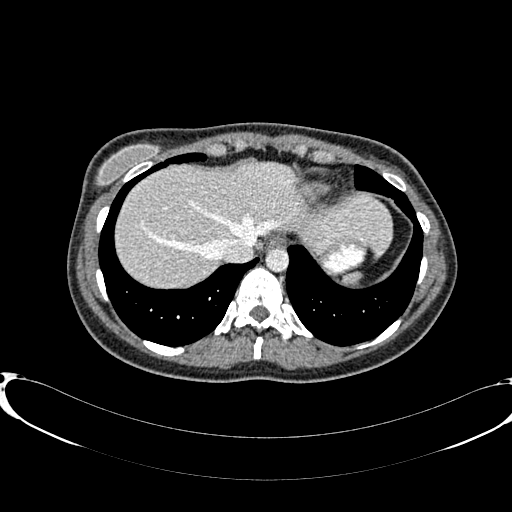 CT image. Image size 512x512.
The liver is located at [116,162,391,286].